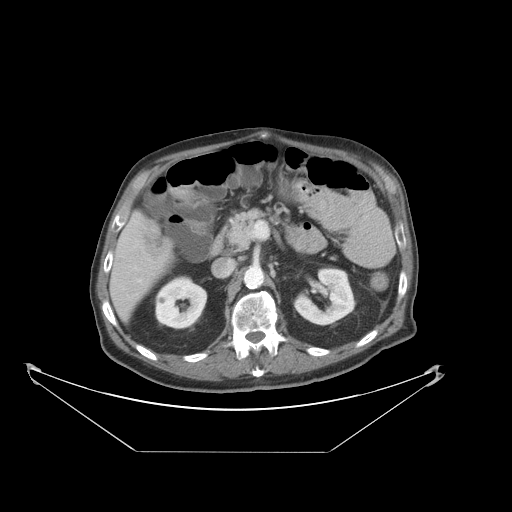
CT | 512x512 | Liver
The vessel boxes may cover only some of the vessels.
{"liver_tumor": ["(144, 233, 167, 257)"], "hepatic_vessel": ["(138, 279, 142, 283)"]}